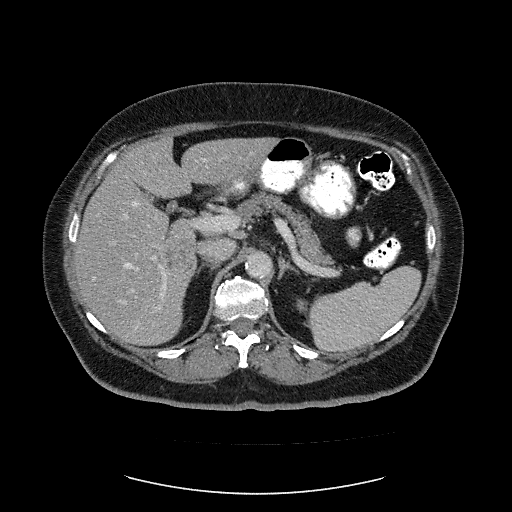

CT image. 512x512 px.

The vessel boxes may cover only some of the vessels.
Liver tumor at <box>155,230,194,279</box>.
Hepatic vessel at <box>93,277,95,279</box>, <box>133,202,137,205</box>, <box>191,231,194,238</box>, <box>155,307,159,310</box>, <box>159,264,165,297</box>, <box>125,262,138,270</box>, <box>118,300,126,303</box>, <box>152,256,157,259</box>, <box>124,214,127,217</box>, <box>237,181,245,184</box>, <box>262,160,268,169</box>, <box>126,176,128,177</box>, <box>130,289,134,291</box>.